Computed tomography, Image width 400 mm 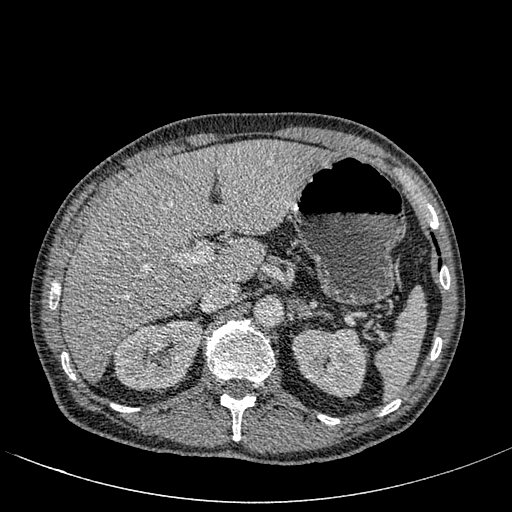
Liver — [x1=61, y1=139, x2=336, y2=382].
Kidney — [x1=114, y1=321, x2=202, y2=389], [x1=292, y1=329, x2=365, y2=396].
Hepatic lesion — [x1=153, y1=166, x2=169, y2=180], [x1=89, y1=249, x2=98, y2=258], [x1=218, y1=144, x2=226, y2=151].